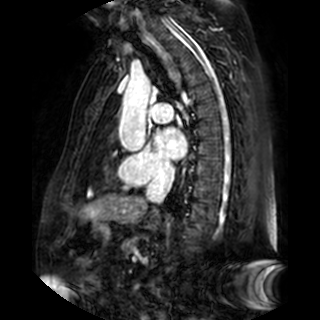 Magnetic resonance
The left atrium appears at <bbox>154, 128, 186, 160</bbox>.